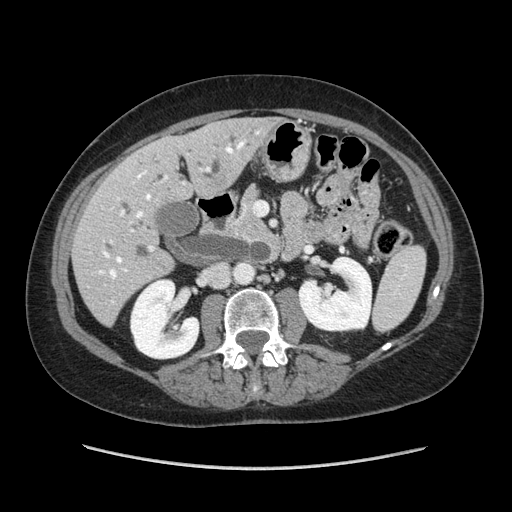 CT slice, Abdomen
<segmentation>
  <pancreas><box>232,182,269,241</box></pancreas>
</segmentation>